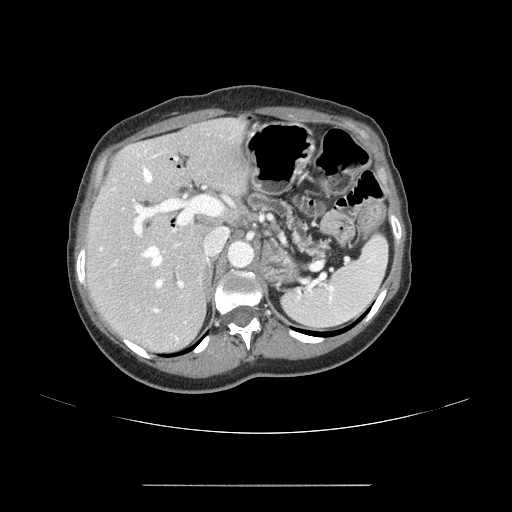

Image size 512x512; CT
Pancreas = x1=249 y1=195 x2=326 y2=259.